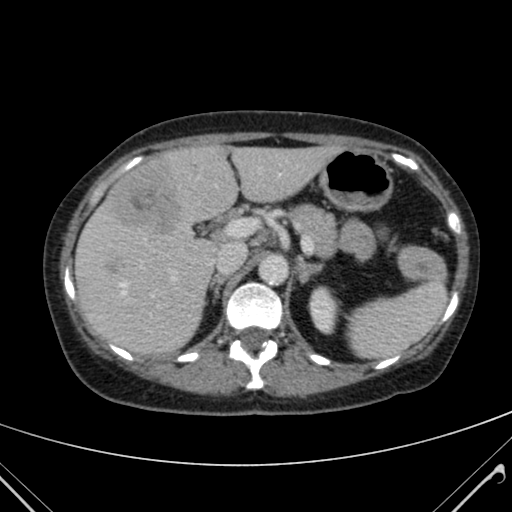
CT image | 512x512
The kidney is bounded by x1=312 y1=291 x2=332 y2=328. 2 liver lesion regions appear at x1=109 y1=161 x2=182 y2=235, x1=106 y1=263 x2=121 y2=275. The liver appears at x1=77 y1=144 x2=330 y2=355.